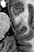

Medial temporal lobe; MRI

The anterior hippocampus appears at rect(12, 5, 24, 16).